CT | Abdomen | Image width 389 mm | 512x512
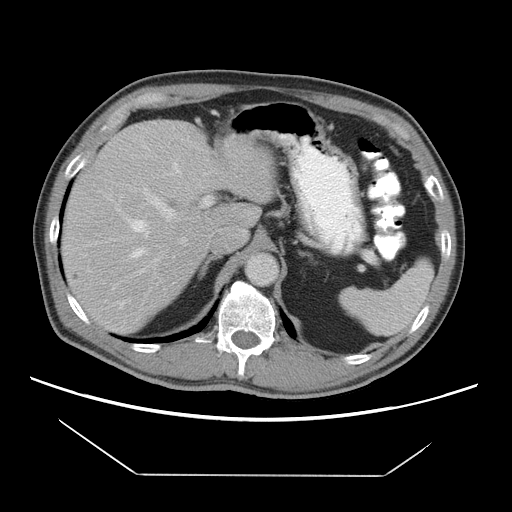 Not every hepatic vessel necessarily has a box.
<segmentation>
  <hepatic_vessel>[x1=105, y1=195, x2=120, y2=211], [x1=153, y1=258, x2=158, y2=261], [x1=181, y1=238, x2=185, y2=242], [x1=172, y1=162, x2=181, y2=175], [x1=125, y1=219, x2=148, y2=236], [x1=137, y1=266, x2=148, y2=273], [x1=200, y1=196, x2=213, y2=207], [x1=111, y1=238, x2=115, y2=240], [x1=144, y1=188, x2=174, y2=221], [x1=113, y1=287, x2=114, y2=289], [x1=142, y1=139, x2=147, y2=148], [x1=131, y1=248, x2=145, y2=257]</hepatic_vessel>
</segmentation>